FLAIR magnetic resonance.
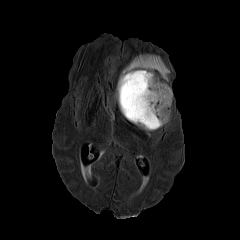
T1-weighted MR.
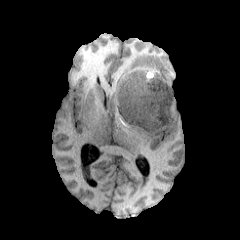
Post-contrast T1-weighted MR image.
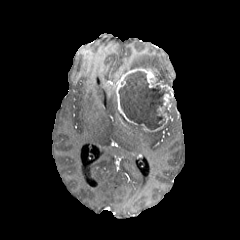
T2-weighted MR image.
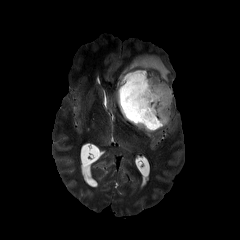
240x240 px | Head
The edema is at bbox=[122, 54, 170, 81]. The non-enhancing tumor core is bounded by bbox=[118, 70, 171, 130]. 2 enhancing tumor regions are located at bbox=[144, 91, 173, 131]; bbox=[113, 67, 173, 122].